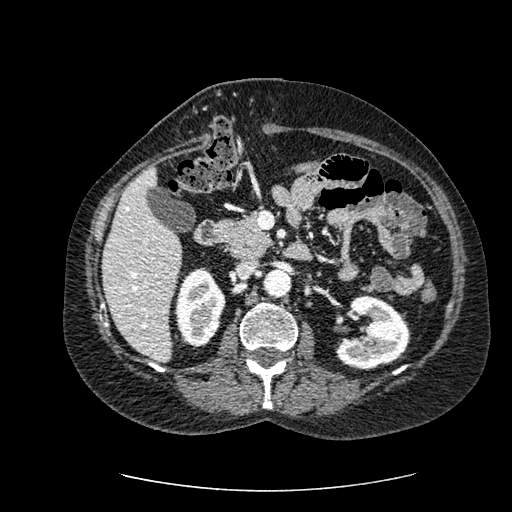

CT slice

Segmented structures:
* liver: 102 166 181 360
* kidney: 176 269 224 346, 337 296 408 368